CT scan slice; Liver
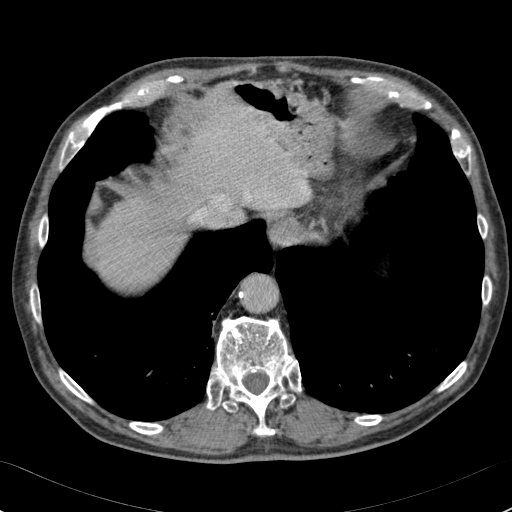 liver:
  - 276:159:284:180
  - 95:97:265:284